Slice index 46, Computed tomography, Image size 512x512
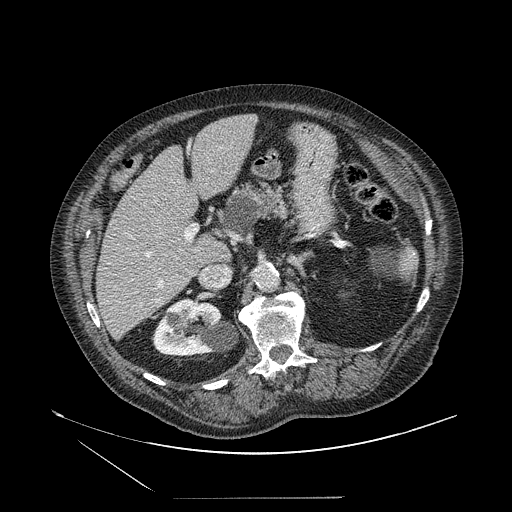 Pancreas: [x1=222, y1=182, x2=295, y2=236].
Pancreatic tumor: [x1=226, y1=192, x2=258, y2=233].